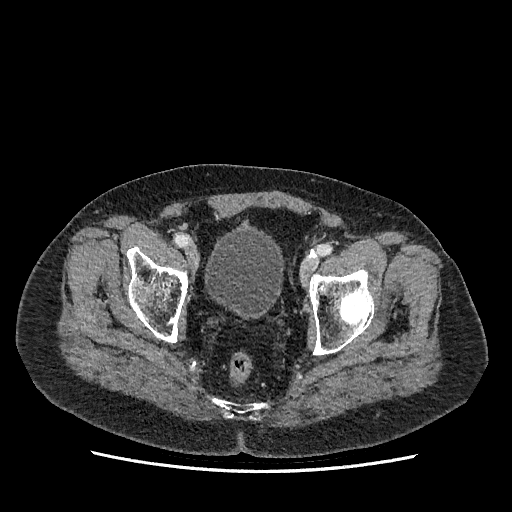

CT image. Pelvis.
The urinary bladder lies within box(205, 230, 283, 315).